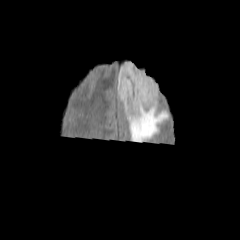
FLAIR magnetic resonance.
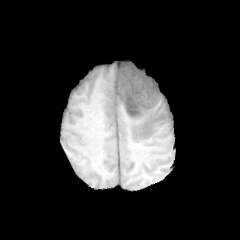
Same slice, T1-weighted magnetic resonance.
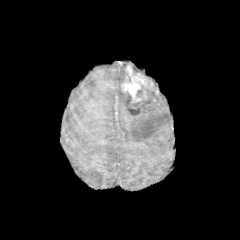
Same slice, post-contrast T1-weighted MRI.
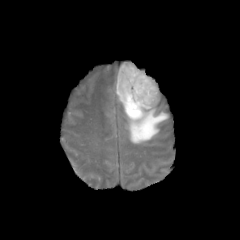
T2-weighted MR image.
240x240 px
non-enhancing_tumor_core:
  - bbox=[125, 89, 158, 115]
edema:
  - bbox=[116, 61, 169, 143]
enhancing_tumor:
  - bbox=[121, 64, 156, 104]